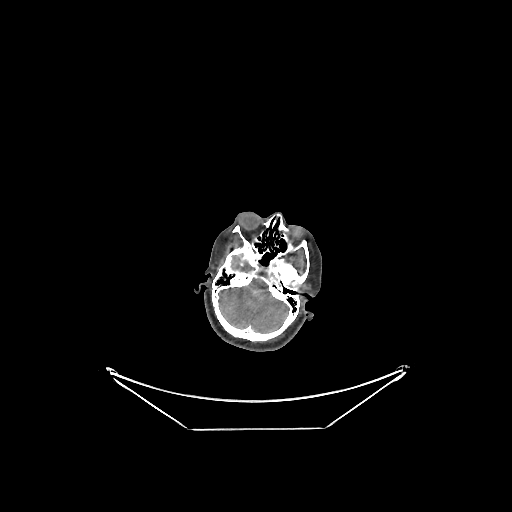
CT. Head. 2 brain regions appear at 231:255:253:272, 218:278:289:333.